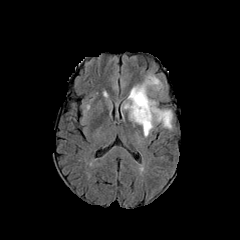
FLAIR MR.
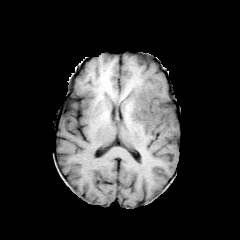
Same slice, T1-weighted MR.
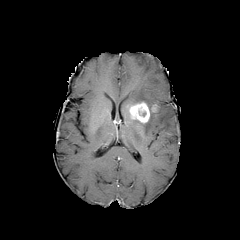
Post-contrast T1-weighted MRI of the same slice.
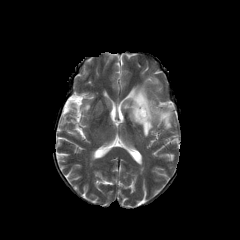
T2-weighted MRI of the same slice.
Non-enhancing tumor core — left=139, top=107, right=145, bottom=117.
Enhancing tumor — left=129, top=102, right=149, bottom=123.
Edema — left=132, top=107, right=172, bottom=136; left=124, top=76, right=161, bottom=108.